Liver; CT scan slice; Slice 116 of 122

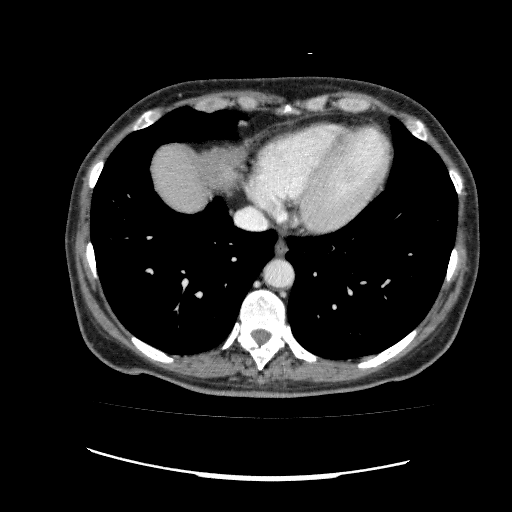
Segmented structures:
• liver: [151, 144, 240, 214]